CT slice; Pelvis

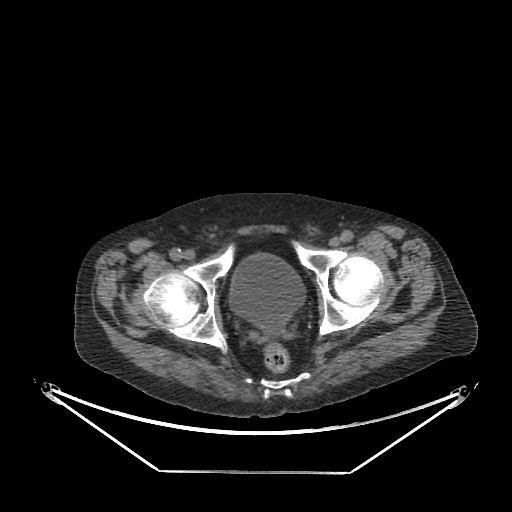

Urinary bladder — (x1=229, y1=252, x2=306, y2=341).